FLAIR MR image.
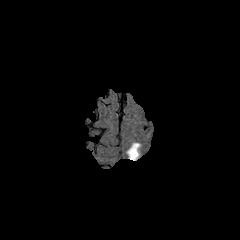
T1-weighted MRI.
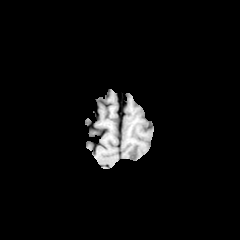
Post-contrast T1-weighted MR image.
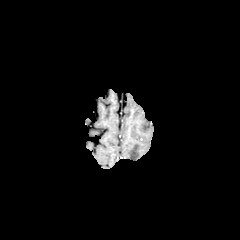
T2-weighted magnetic resonance.
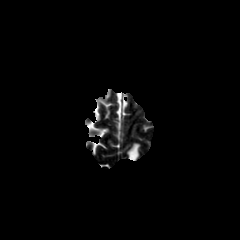
Edema: x1=127 y1=142 x2=140 y2=160.